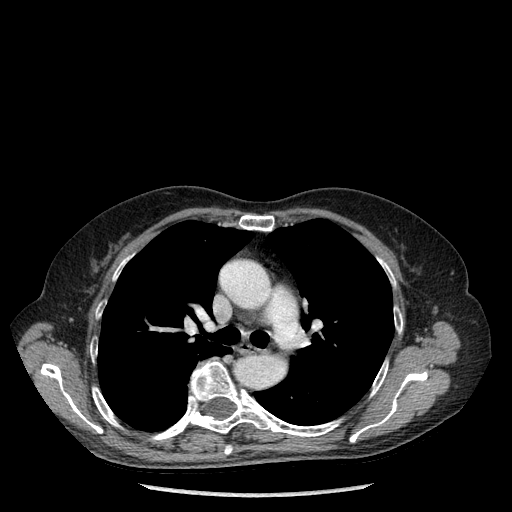
Thorax, CT scan slice, 512x512 px

bone: l=92, t=387, r=121, b=427; l=40, t=362, r=102, b=433; l=350, t=371, r=427, b=442; l=95, t=301, r=104, b=318; l=151, t=358, r=340, b=440; l=90, t=339, r=97, b=361; l=224, t=445, r=232, b=454; l=370, t=360, r=388, b=396; l=112, t=257, r=128, b=280; l=377, t=257, r=395, b=286; l=394, t=306, r=402, b=333; l=238, t=214, r=274, b=231 | lung: l=255, t=219, r=394, b=425; l=97, t=220, r=252, b=431; l=250, t=331, r=268, b=347